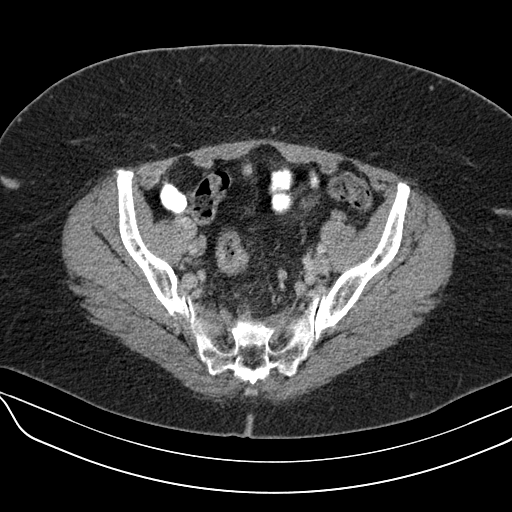 CT scan slice
Annotated regions:
* colon tumor: [x1=216, y1=250, x2=248, y2=273]